Slice 376 of 455 | Abdomen | CT 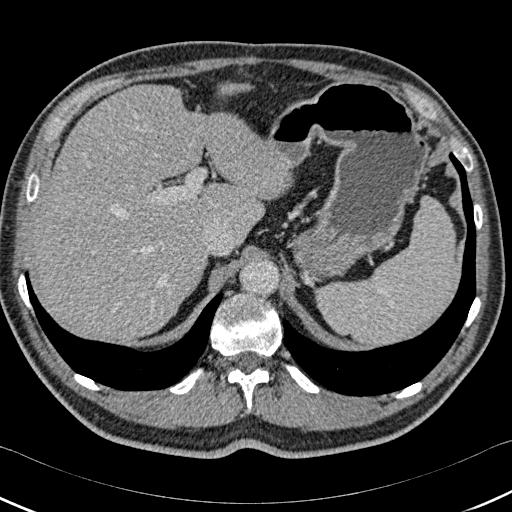

Liver at 34, 84, 289, 342.
Bone at 26, 173, 39, 201; 474, 204, 482, 228; 454, 147, 472, 171; 396, 382, 421, 398; 211, 294, 281, 356; 74, 374, 99, 390; 465, 297, 480, 326; 18, 275, 30, 307; 286, 365, 318, 392; 170, 369, 202, 394; 228, 369, 268, 410.
Lung at 282, 152, 475, 396; 25, 271, 223, 390.